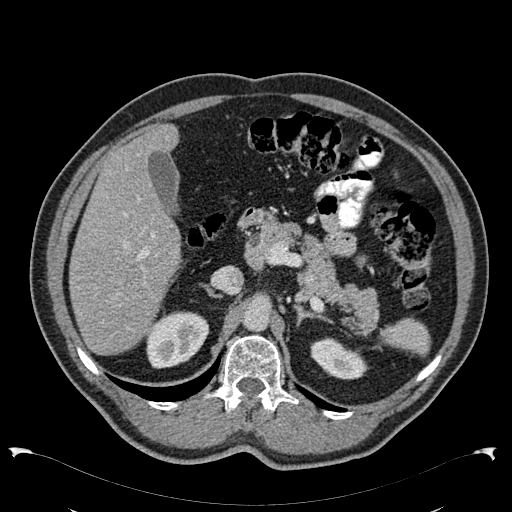 CT slice. Abdomen.
Liver: region(69, 123, 180, 355).
Kidney: region(143, 312, 208, 367); region(311, 338, 366, 378).